FLAIR magnetic resonance.
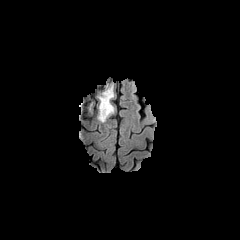
T1-weighted MR.
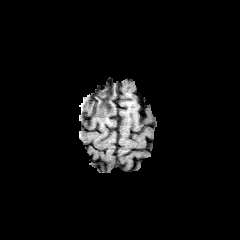
Post-contrast T1-weighted MR image.
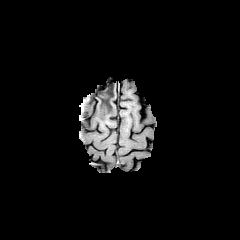
T2-weighted MR image.
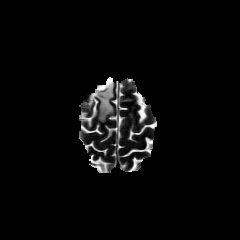
Brain
Edema: 98,83,112,93; 94,88,115,125.
Non-enhancing tumor core: 97,84,113,101.